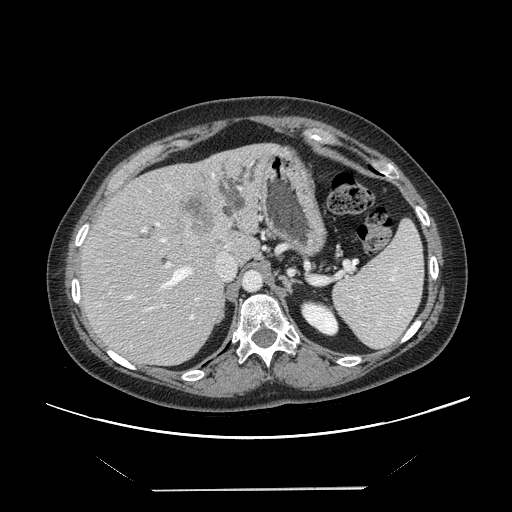

512x512 px, Abdomen, Computed tomography
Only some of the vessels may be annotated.
Liver tumor at 181, 187, 219, 239.
Hepatic vessel at 161, 304, 165, 307; 125, 296, 132, 298; 211, 174, 215, 179; 159, 237, 166, 243; 157, 266, 192, 291; 155, 222, 161, 226; 95, 302, 101, 305; 165, 263, 171, 267; 145, 307, 153, 310; 215, 243, 235, 279; 195, 298, 196, 299; 141, 227, 145, 231; 188, 314, 194, 319.